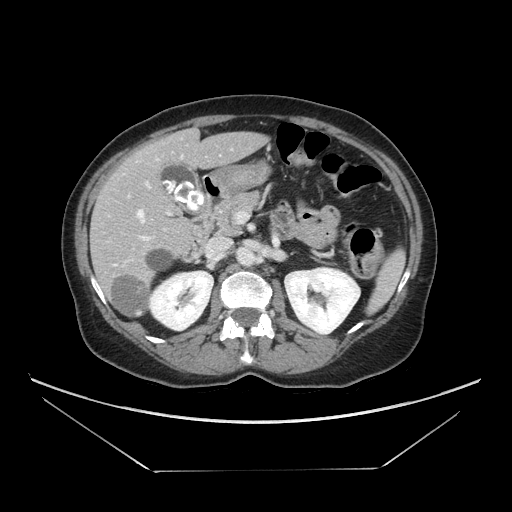

Abdomen; CT slice
pancreas:
  - left=200, top=191, right=262, bottom=239